Slice 87 of 155. Image size 240x240. Field of view 240x240 mm.
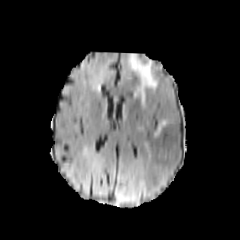
FLAIR MR.
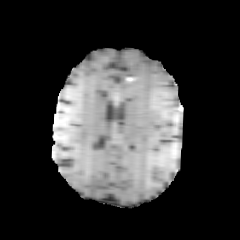
Same slice, T1-weighted MRI.
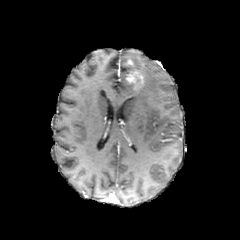
Post-contrast T1-weighted MR image.
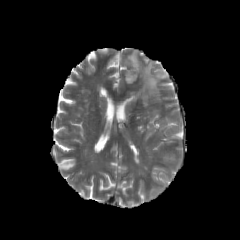
T2-weighted MR of the same slice.
Enhancing tumor = [126, 70, 144, 89].
Edema = [127, 52, 161, 105], [153, 121, 169, 133].